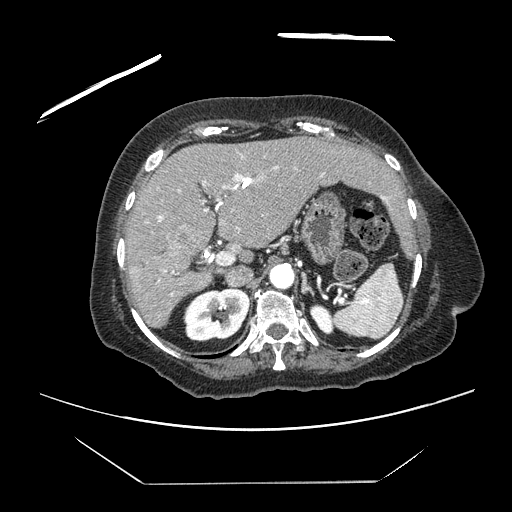

Liver. CT.

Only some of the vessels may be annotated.
{"liver_tumor": ["bbox(171, 226, 200, 252)"], "hepatic_vessel": ["bbox(217, 252, 233, 264)", "bbox(235, 185, 236, 186)", "bbox(223, 186, 225, 187)", "bbox(158, 216, 162, 220)", "bbox(234, 174, 243, 181)", "bbox(219, 201, 221, 204)"]}